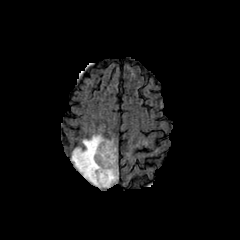
FLAIR MR.
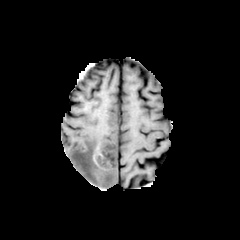
Same slice, T1-weighted MR image.
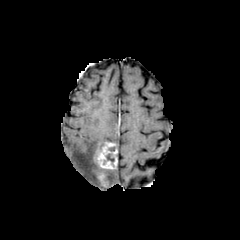
Post-contrast T1-weighted MR image of the same slice.
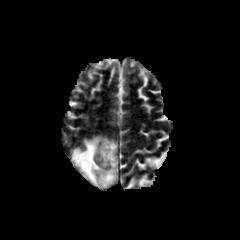
T2-weighted MR.
Head, Image size 240x240
The edema appears at bbox(71, 134, 113, 187). The enhancing tumor is at bbox(95, 141, 117, 187). The non-enhancing tumor core is at bbox(107, 172, 116, 182).